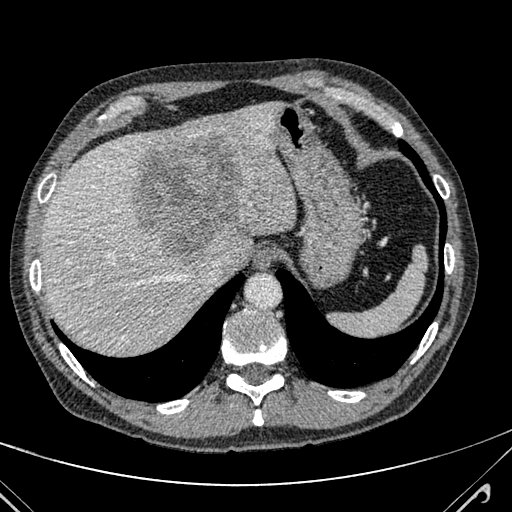
CT slice; 512x512 px; Liver

Segmented structures:
* focal liver lesion: 269:129:273:142, 131:135:250:263
* liver: 43:103:296:353